Image size 512x512 | Slice 392 of 733 | Abdomen | Field of view 388 mm wide, 0.70 mm slice spacing | CT scan slice 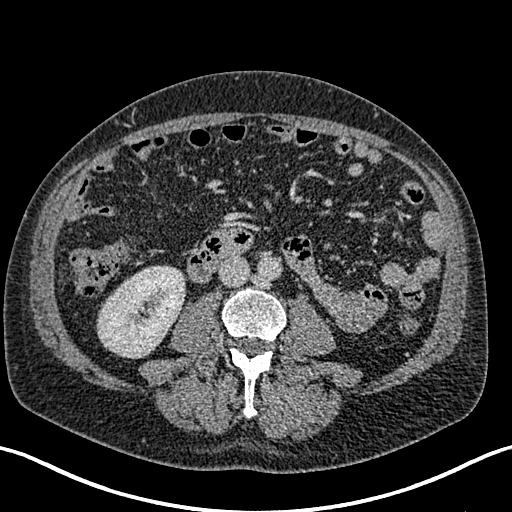 Kidney: bounding box <bbox>98, 266, 184, 357</bbox>.